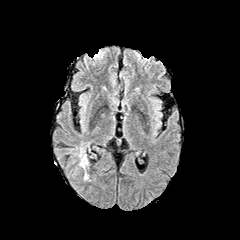
FLAIR magnetic resonance.
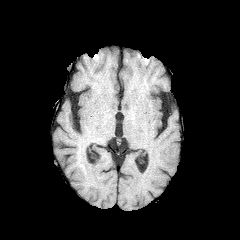
T1-weighted MRI.
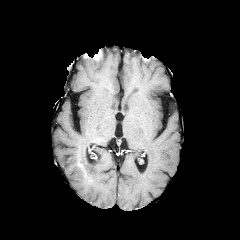
Post-contrast T1-weighted MRI of the same slice.
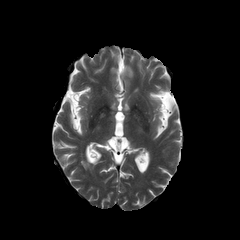
Same slice, T2-weighted magnetic resonance.
<segmentation>
  <edema>bbox=[78, 143, 89, 169]</edema>
</segmentation>